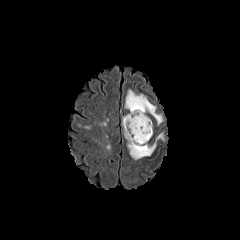
FLAIR MR image.
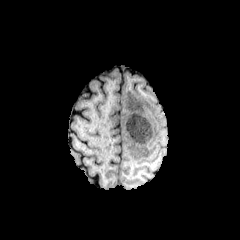
T1-weighted MR of the same slice.
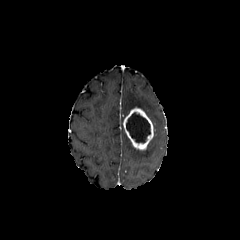
Post-contrast T1-weighted MRI.
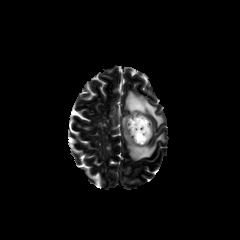
T2-weighted MR image of the same slice.
Brain
The enhancing tumor is located at region(123, 106, 155, 150). The non-enhancing tumor core is bounded by region(126, 113, 150, 143). 2 edema regions appear at region(125, 91, 162, 125); region(123, 130, 164, 160).